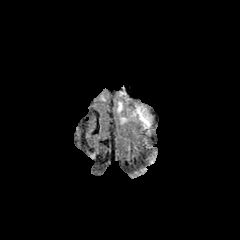
FLAIR magnetic resonance.
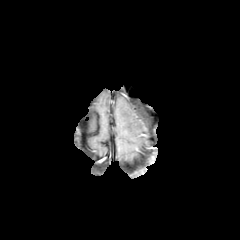
T1-weighted MRI.
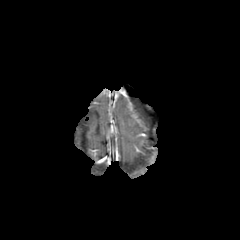
Post-contrast T1-weighted MR image.
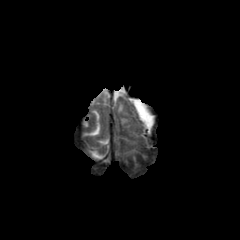
Same slice, T2-weighted MRI.
Head
edema:
  - [x1=133, y1=102, x2=151, y2=128]
  - [x1=117, y1=92, x2=128, y2=112]